FLAIR MR image.
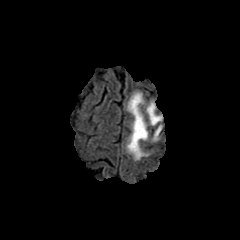
T1-weighted MR image.
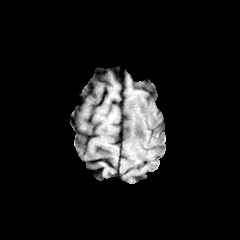
Post-contrast T1-weighted MR image.
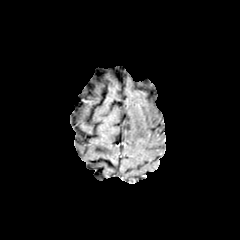
T2-weighted magnetic resonance.
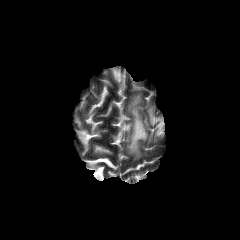
Image size 240x240
• edema: [x1=126, y1=92, x2=163, y2=159]